FLAIR MRI.
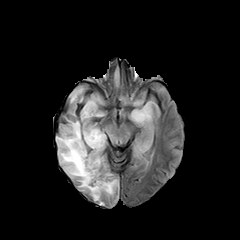
T1-weighted MR.
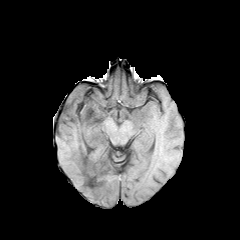
Post-contrast T1-weighted MR.
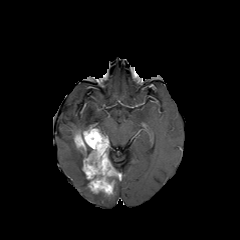
T2-weighted MRI.
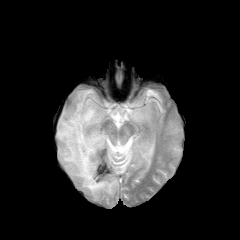
Brain
The enhancing tumor is located at (left=74, top=126, right=114, bottom=195). 3 edema regions are located at (left=56, top=90, right=104, bottom=200), (left=128, top=102, right=151, bottom=125), (left=135, top=143, right=149, bottom=153). 2 non-enhancing tumor core regions are located at (left=95, top=150, right=119, bottom=193), (left=79, top=124, right=99, bottom=131).